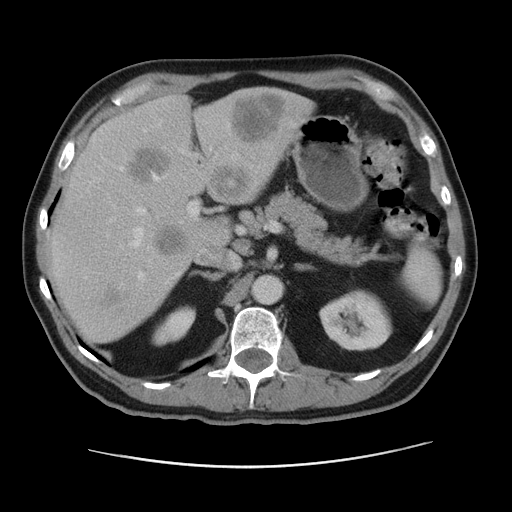

Abdomen | Computed tomography | Image size 512x512

Liver: bounding box x1=53, y1=88, x2=310, y2=338.
Focal liver lesion: bounding box x1=131, y1=149, x2=170, y2=182; x1=211, y1=165, x2=251, y2=199; x1=232, y1=93, x2=290, y2=141; x1=156, y1=226, x2=186, y2=255; x1=103, y1=287, x2=121, y2=306.
Kidney: bounding box x1=156, y1=310, x2=193, y2=342; x1=319, y1=290, x2=391, y2=350.